Slice 6/19
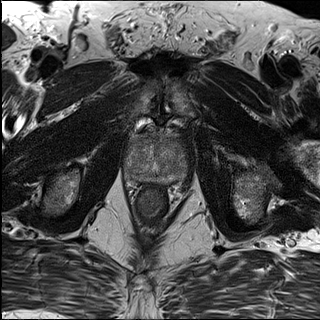
T2-weighted MR image.
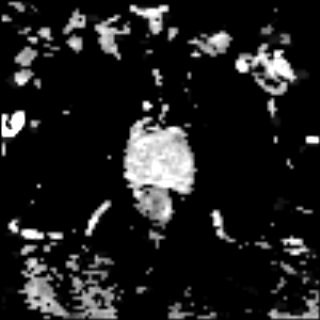
Same slice, ADC magnetic resonance.
Prostate transition zone — bbox=[125, 135, 188, 176].
Prostate peripheral zone — bbox=[124, 167, 185, 182].